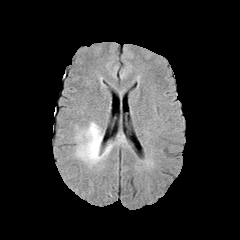
FLAIR MR.
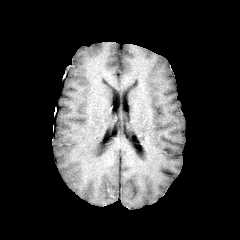
T1-weighted magnetic resonance.
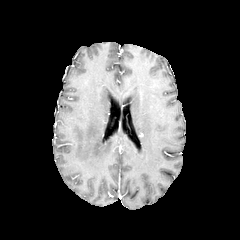
Post-contrast T1-weighted magnetic resonance.
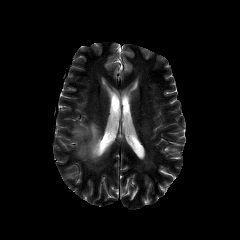
T2-weighted MR image of the same slice.
Head.
Segmented structures:
- edema: bbox(73, 120, 112, 166)